FLAIR MR.
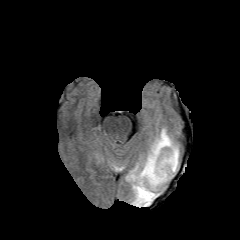
T1-weighted MR.
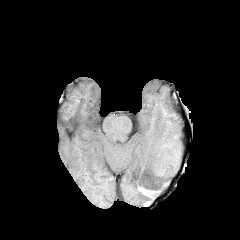
Post-contrast T1-weighted MR.
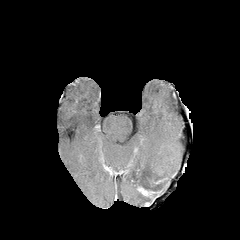
T2-weighted magnetic resonance.
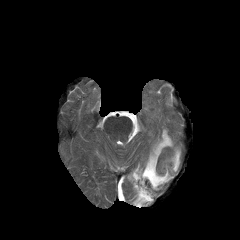
Head, Image size 240x240
The non-enhancing tumor core lies within 138 187 149 199. The edema is located at 126 128 180 207.